Prostate. Field of view 192 mm wide, 4.00 mm slice spacing.
T2-weighted MR.
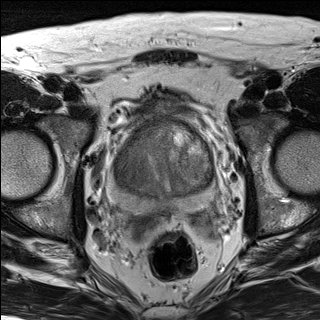
ADC magnetic resonance.
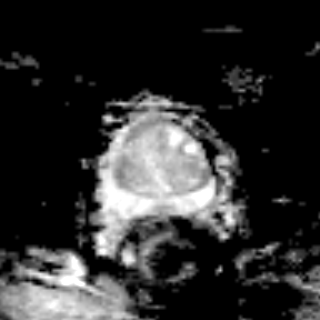
Segmented structures:
* prostate transition zone: rect(113, 125, 214, 198)
* prostate peripheral zone: rect(108, 164, 215, 212)